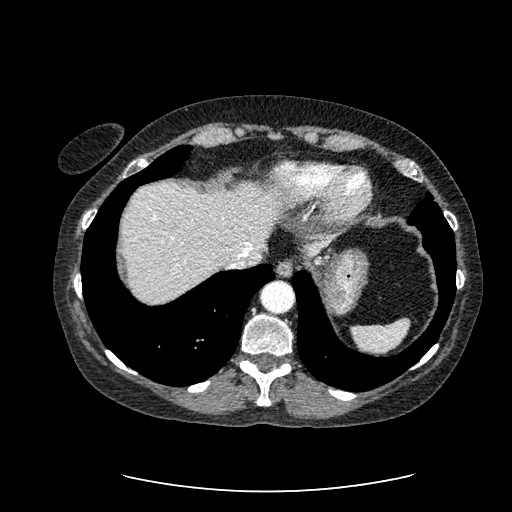
CT
{
  "liver": [
    "(left=304, top=233, right=340, bottom=258)",
    "(left=122, top=183, right=275, bottom=301)"
  ]
}